Slice 36/107; CT image
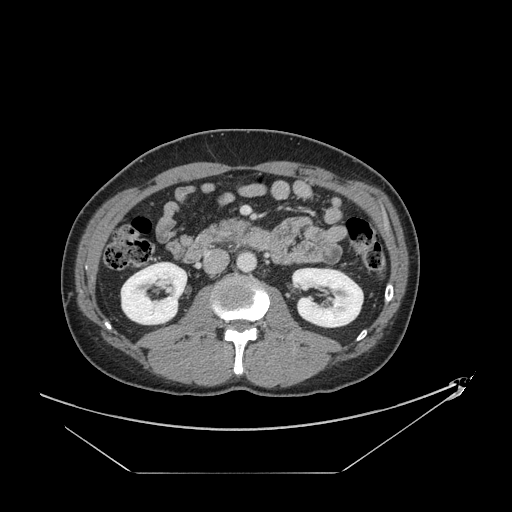 pancreas: 205 219 247 238